FLAIR MR.
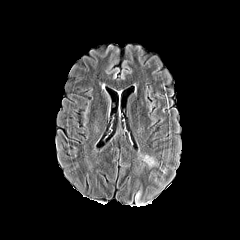
T1-weighted MRI.
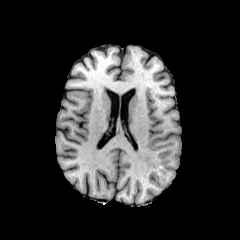
Post-contrast T1-weighted MR image.
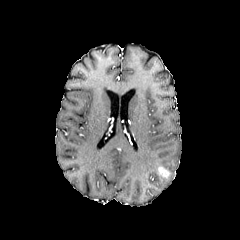
T2-weighted magnetic resonance.
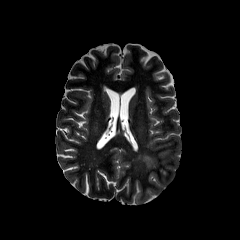
Head
Enhancing tumor — (x1=158, y1=168, x2=169, y2=177).
Edema — (x1=142, y1=154, x2=159, y2=170).